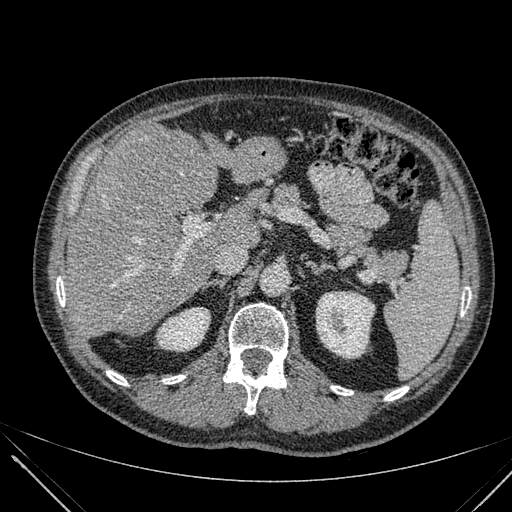
512x512 | CT scan slice
kidney:
  - x1=157 y1=308 x2=209 y2=350
  - x1=316 y1=292 x2=374 y2=357
liver:
  - x1=66 y1=125 x2=261 y2=336
  - x1=217 y1=137 x2=275 y2=184
  - x1=201 y1=133 x2=216 y2=137